CT image; Image width 382 mm; Image size 512x512
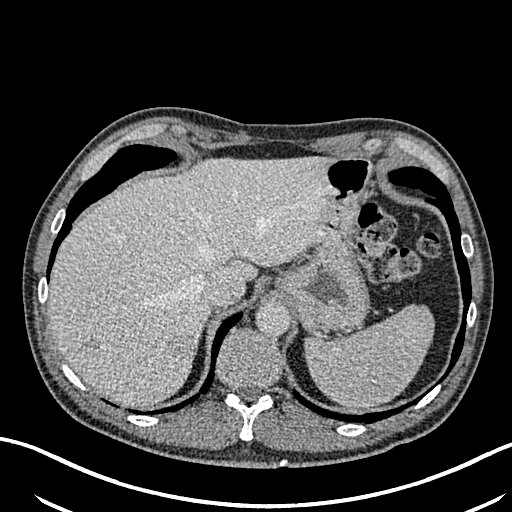 <segmentation>
  <focal_liver_lesion><bbox>167, 335, 191, 357</bbox>, <bbox>124, 384, 132, 392</bbox></focal_liver_lesion>
  <liver><bbox>48, 156, 334, 405</bbox></liver>
</segmentation>